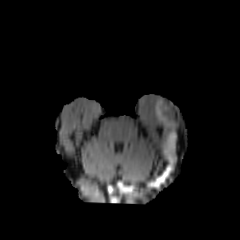
FLAIR MR.
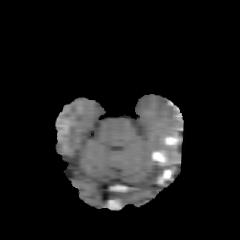
T1-weighted magnetic resonance.
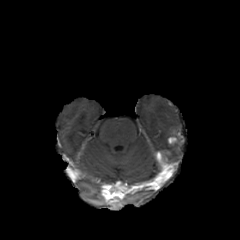
Post-contrast T1-weighted MR image.
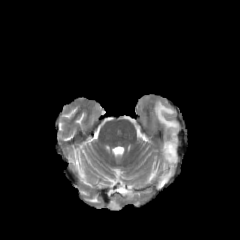
T2-weighted MR.
240x240
edema: l=154, t=100, r=180, b=162 | enhancing tumor: l=168, t=137, r=178, b=143